CT scan slice. Image size 512x512. Slice 47/87.

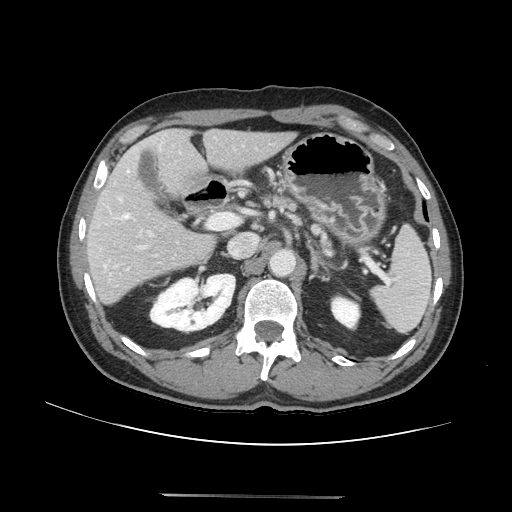

pancreas:
  - x1=261 y1=193 x2=297 y2=209
  - x1=311 y1=223 x2=332 y2=245